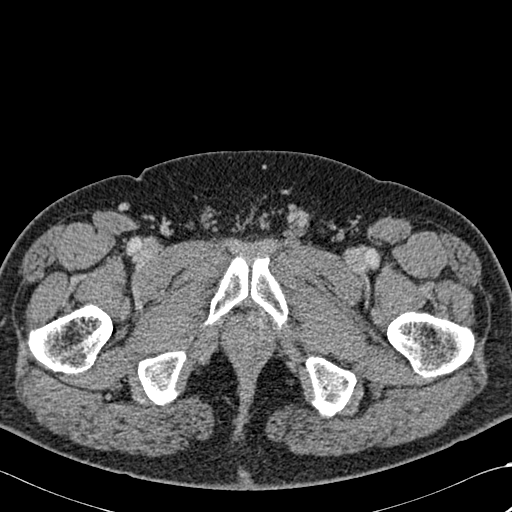 Computed tomography. 5 bone regions are located at (306, 357, 356, 416), (206, 256, 287, 326), (29, 305, 112, 373), (387, 312, 474, 377), (138, 351, 185, 404).